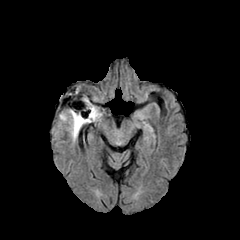
FLAIR MR.
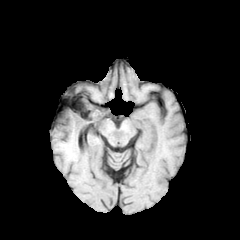
T1-weighted MR.
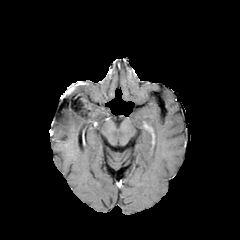
Same slice, post-contrast T1-weighted MR image.
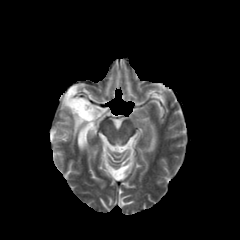
T2-weighted magnetic resonance.
Brain.
Edema: <bbox>58, 98, 101, 142</bbox>.
Non-enhancing tumor core: <bbox>82, 97, 92, 110</bbox>, <bbox>62, 92, 82, 113</bbox>.